CT | 512x512

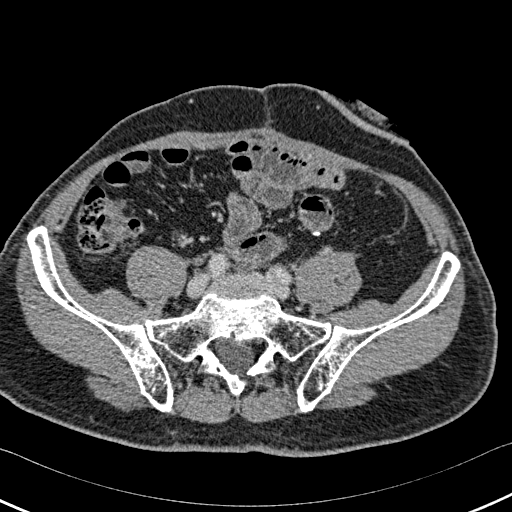 Bone: bounding box 27 226 459 412.